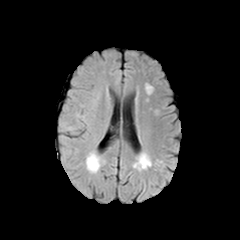
FLAIR MR image.
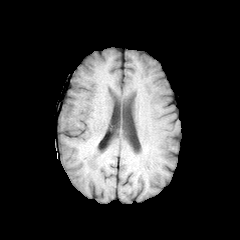
Same slice, T1-weighted MR.
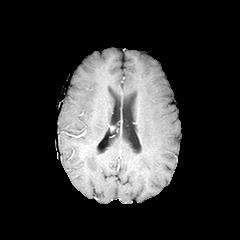
Post-contrast T1-weighted MR image.
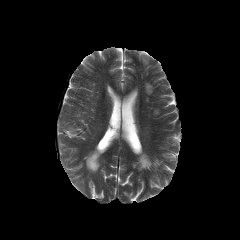
T2-weighted magnetic resonance of the same slice.
Brain
Edema: left=85, top=151, right=99, bottom=173.